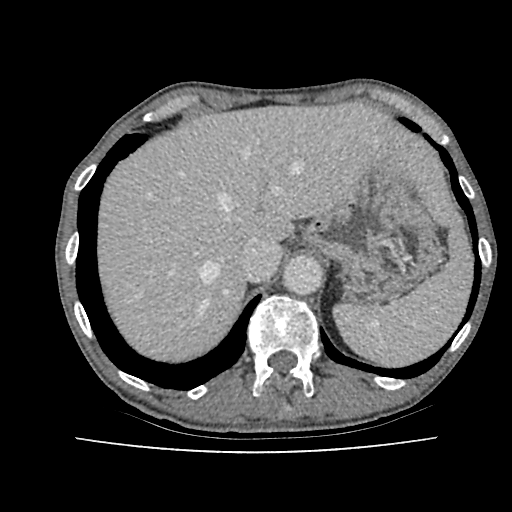
Image size 512x512, CT

The liver lies within l=95, t=104, r=450, b=361.